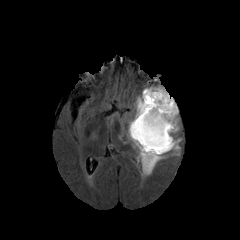
FLAIR MR.
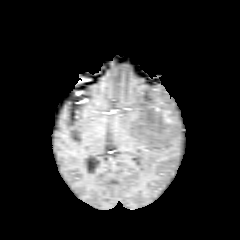
Same slice, T1-weighted MRI.
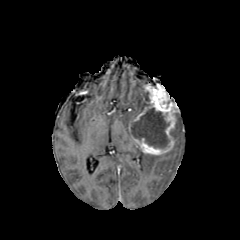
Post-contrast T1-weighted magnetic resonance.
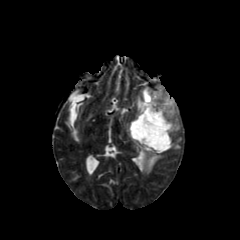
T2-weighted MRI.
Image size 240x240.
{
  "non-enhancing_tumor_core": [
    "box(131, 108, 169, 148)",
    "box(141, 92, 150, 111)"
  ],
  "enhancing_tumor": [
    "box(129, 84, 178, 155)"
  ],
  "edema": [
    "box(171, 121, 181, 155)",
    "box(134, 90, 142, 116)",
    "box(127, 119, 132, 140)",
    "box(137, 147, 166, 174)"
  ]
}